CT image
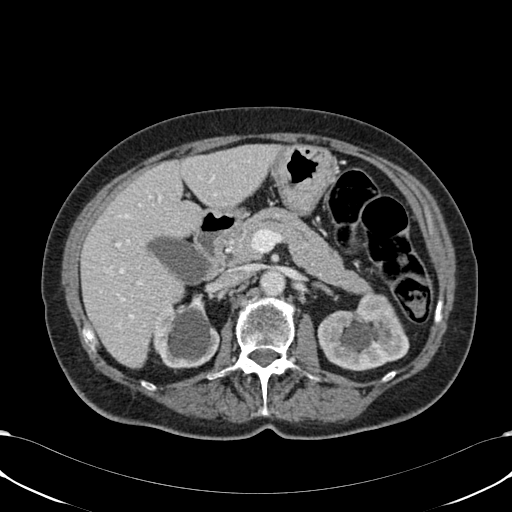

Kidney = x1=151, y1=287, x2=219, y2=367; x1=318, y1=295, x2=408, y2=370.
Liver = x1=81, y1=145, x2=279, y2=367.